Head, Image size 240x240
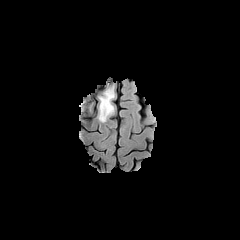
FLAIR MR.
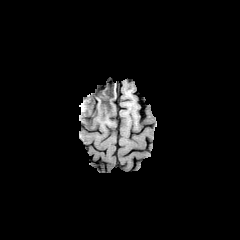
T1-weighted MRI of the same slice.
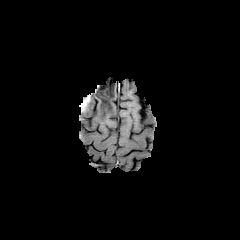
Post-contrast T1-weighted MRI.
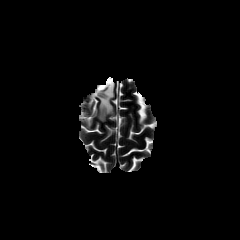
T2-weighted magnetic resonance.
non-enhancing tumor core: bbox(96, 85, 113, 115) | edema: bbox(108, 88, 115, 108); bbox(90, 96, 109, 124); bbox(81, 96, 90, 112)